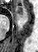 38x52 px | MRI slice
Anterior hippocampus at bbox=[16, 6, 22, 15].